FLAIR MRI.
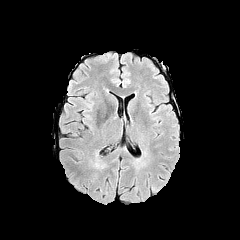
T1-weighted MR image.
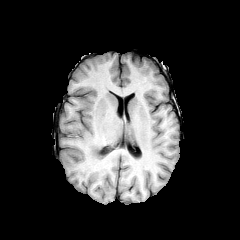
Post-contrast T1-weighted MRI.
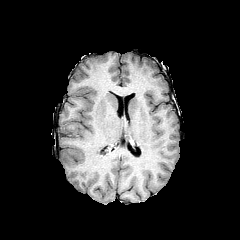
T2-weighted MRI.
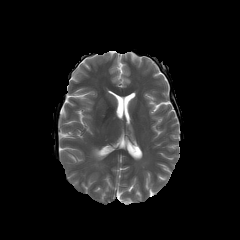
Brain. 240x240 px.
The edema is bounded by (left=95, top=150, right=101, bottom=166).